CT | 512x512 px

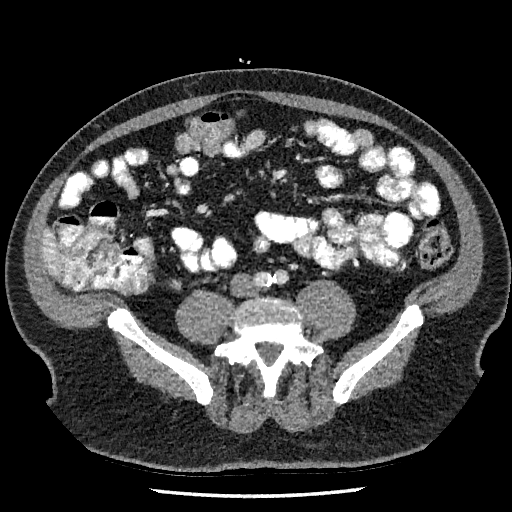 Liver: bounding box bbox=[42, 231, 60, 276].